FLAIR MR.
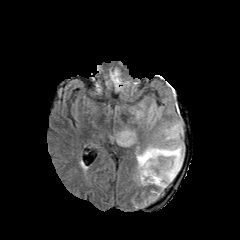
T1-weighted magnetic resonance.
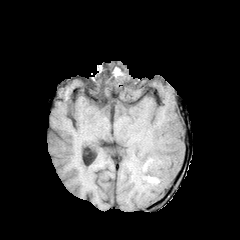
Post-contrast T1-weighted magnetic resonance.
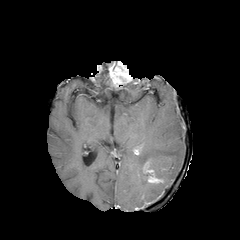
T2-weighted MR.
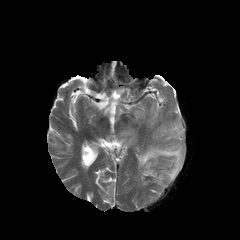
240x240 px
Enhancing tumor: x1=110, y1=67, x2=117, y2=82.
Edema: x1=166, y1=120, x2=182, y2=140; x1=136, y1=142, x2=184, y2=191.
Non-enhancing tumor core: x1=109, y1=62, x2=132, y2=83; x1=143, y1=164, x2=163, y2=183.